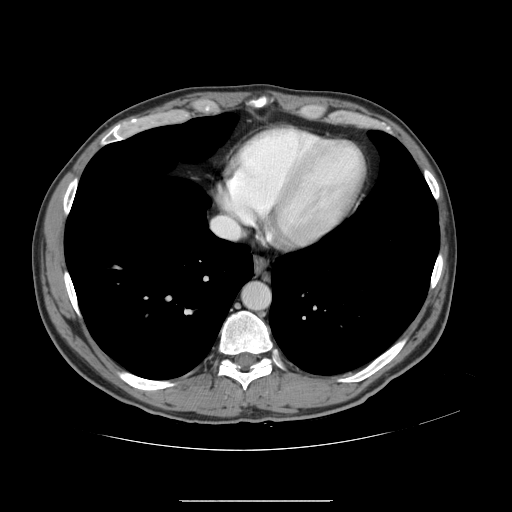

Image size 512x512; CT scan slice

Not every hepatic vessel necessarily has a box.
Hepatic vessel — (211, 217, 240, 239).